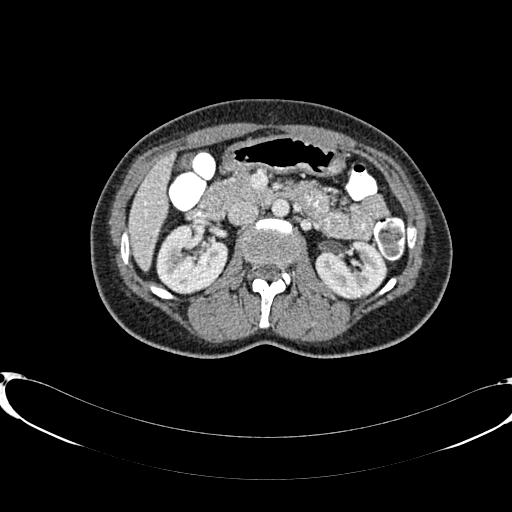
Liver, CT scan slice

* liver: 128 152 175 269
* kidney: 158 227 226 292, 317 243 385 297